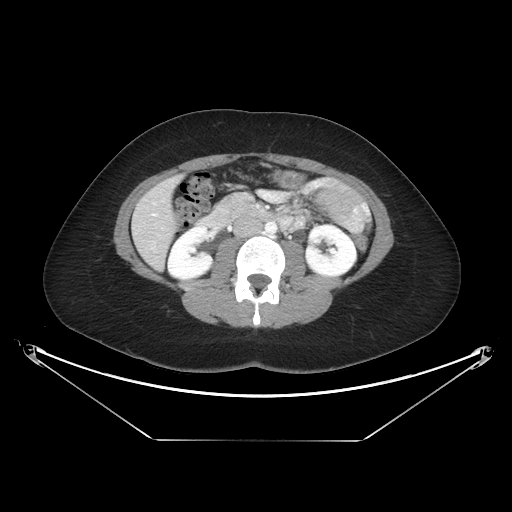 CT slice
Pancreas: <box>220,192,259,217</box>.